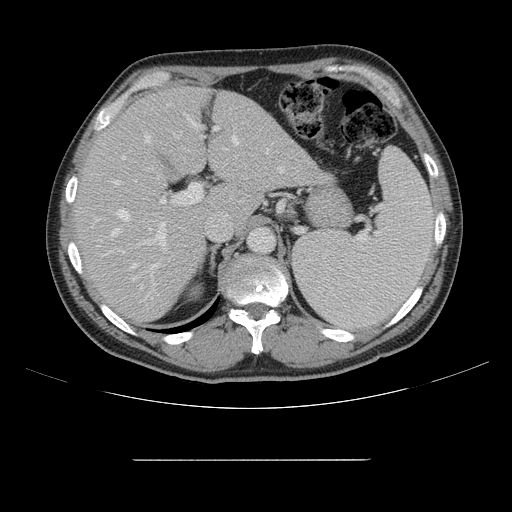 Computed tomography; Abdomen

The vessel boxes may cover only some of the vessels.
The top 15 hepatic vessel regions (of 24) are located at left=112, top=228, right=119, bottom=234; left=152, top=264, right=159, bottom=267; left=213, top=126, right=218, bottom=130; left=160, top=197, right=166, bottom=203; left=146, top=292, right=150, bottom=297; left=171, top=182, right=202, bottom=204; left=113, top=181, right=121, bottom=183; left=232, top=136, right=238, bottom=144; left=146, top=222, right=165, bottom=247; left=174, top=134, right=178, bottom=138; left=188, top=117, right=205, bottom=129; left=279, top=167, right=283, bottom=172; left=132, top=263, right=136, bottom=267; left=145, top=135, right=150, bottom=142; left=119, top=209, right=129, bottom=220.